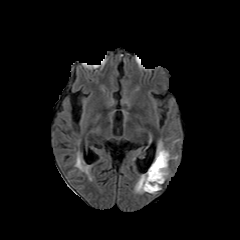
FLAIR MRI.
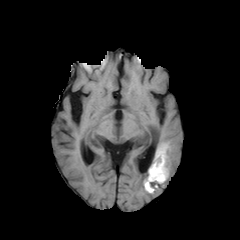
T1-weighted MRI.
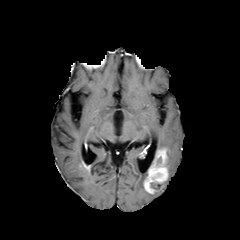
Post-contrast T1-weighted magnetic resonance of the same slice.
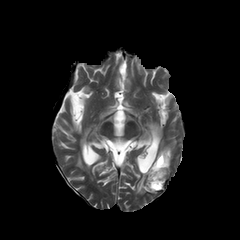
T2-weighted magnetic resonance of the same slice.
Brain
Non-enhancing tumor core — 150,183,161,191.
Edema — 166,146,177,179; 134,173,147,193; 75,154,89,172.
Enhancing tumor — 144,149,167,192.